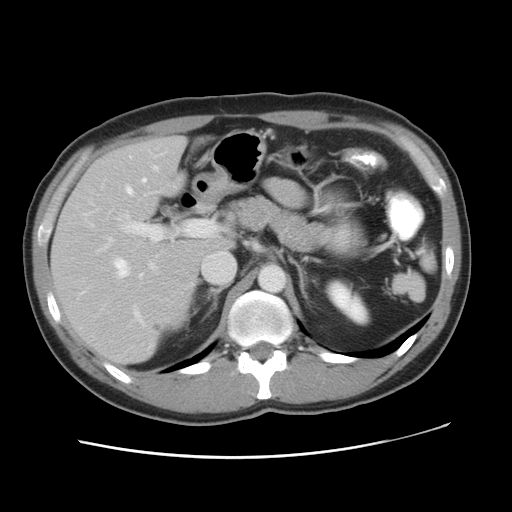 CT image. Abdomen. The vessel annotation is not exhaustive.
The liver tumor lies within l=154, t=324, r=161, b=332. 11 hepatic vessel regions are bounded by l=103, t=237, r=112, b=248; l=84, t=212, r=90, b=215; l=124, t=185, r=134, b=195; l=149, t=262, r=155, b=269; l=112, t=257, r=130, b=278; l=142, t=178, r=145, b=181; l=133, t=305, r=144, b=324; l=139, t=273, r=142, b=277; l=117, t=215, r=163, b=241; l=153, t=166, r=157, b=169; l=89, t=201, r=92, b=203.